Slice 597 of 986; Computed tomography; Liver
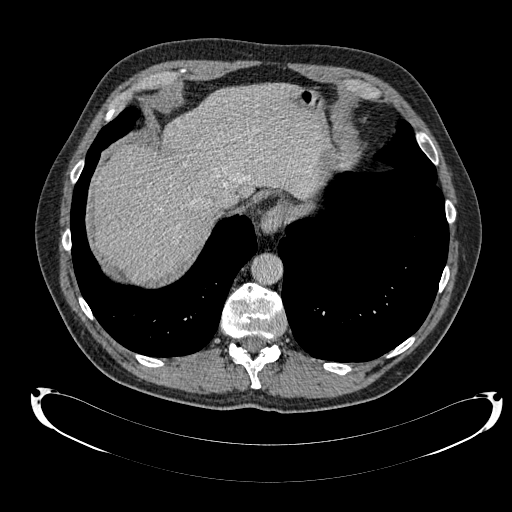 Segmented structures:
• liver: x1=95 y1=84 x2=330 y2=282